Head.
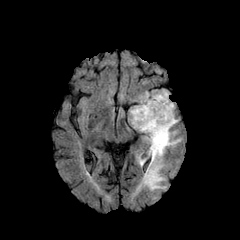
FLAIR magnetic resonance.
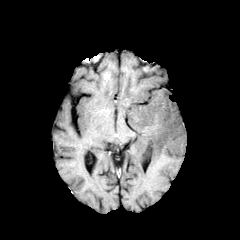
T1-weighted MR image.
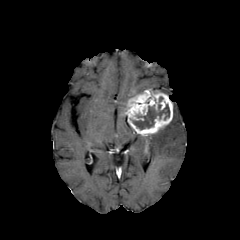
Post-contrast T1-weighted magnetic resonance of the same slice.
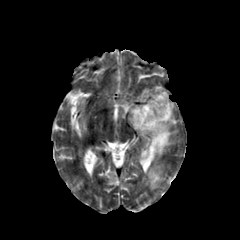
T2-weighted MR image.
2 edema regions are bounded by 138,154,146,166; 144,105,180,188. 2 non-enhancing tumor core regions are located at 159,105,169,118; 133,107,157,129. The enhancing tumor is bounded by 124,89,173,136.